FLAIR MRI.
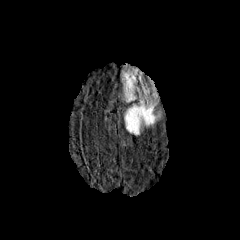
T1-weighted MRI.
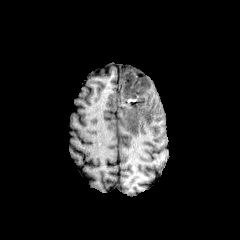
Post-contrast T1-weighted MR image.
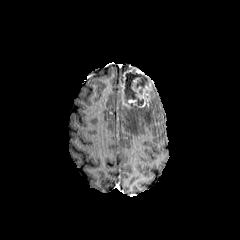
T2-weighted magnetic resonance.
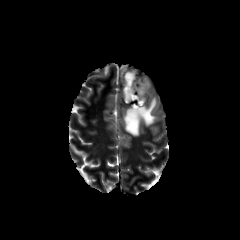
Brain
The non-enhancing tumor core lies within [x1=124, y1=72, x2=148, y2=100]. The edema is bounded by [x1=124, y1=102, x2=161, y2=136]. The enhancing tumor lies within [x1=120, y1=66, x2=157, y2=108].